Image size 512x512 | CT slice | Field of view 320x320 mm
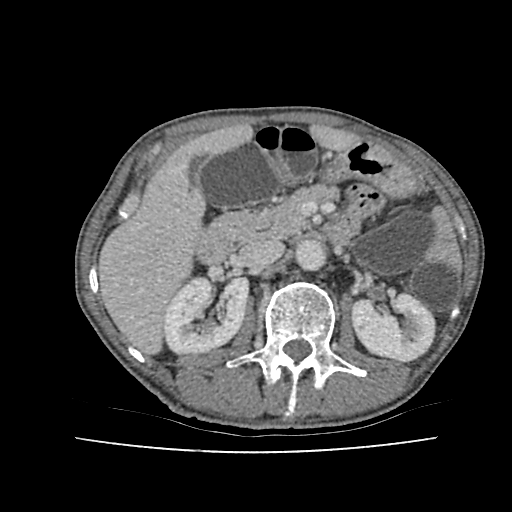 Annotated regions:
* kidney: (left=353, top=295, right=433, bottom=360), (left=164, top=278, right=247, bottom=352)
* liver: (left=100, top=128, right=249, bottom=350), (left=316, top=129, right=352, bottom=146)